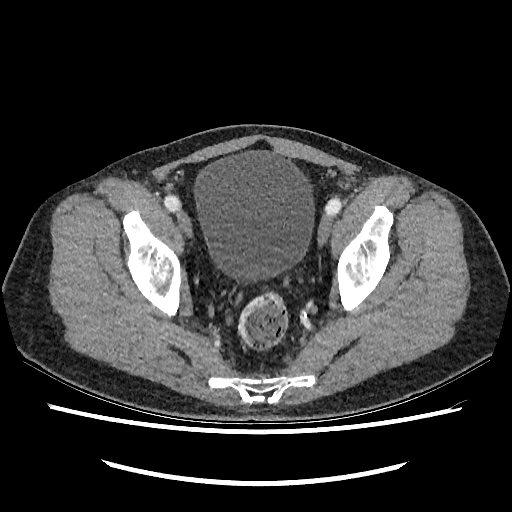 Computed tomography. 512x512.

{"urinary_bladder": ["(193,150,314,282)"]}